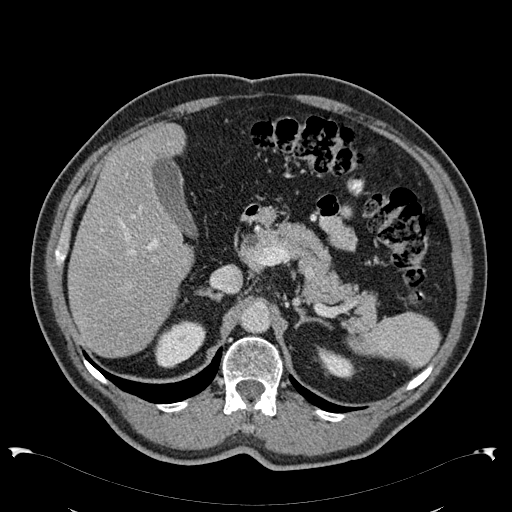

Computed tomography; 512x512 px
Liver — 67,123,193,357.
Kidney — 149,321,205,367; 318,348,353,377.